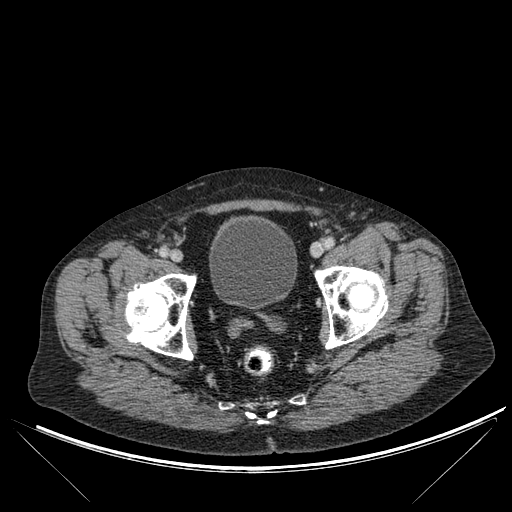
Pelvis; 512x512; CT image
urinary bladder: <box>209,215,297,307</box> | bone: <box>267,403,276,417</box>, <box>315,266,387,348</box>, <box>219,404,232,409</box>, <box>123,273,195,360</box>, <box>245,403,267,423</box>